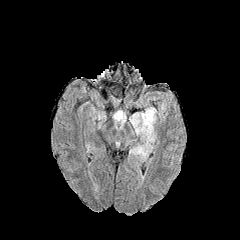
FLAIR MR image.
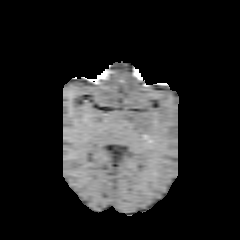
T1-weighted MRI.
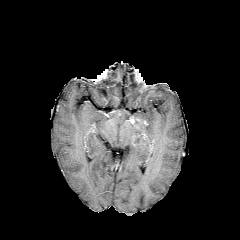
Post-contrast T1-weighted MR of the same slice.
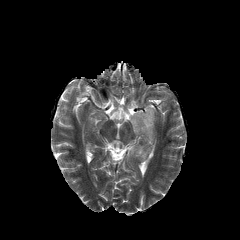
T2-weighted MRI.
Image size 240x240; Head
3 edema regions are located at 158,102,166,120; 113,111,125,129; 129,106,157,162. The enhancing tumor appears at 127,115,148,131.